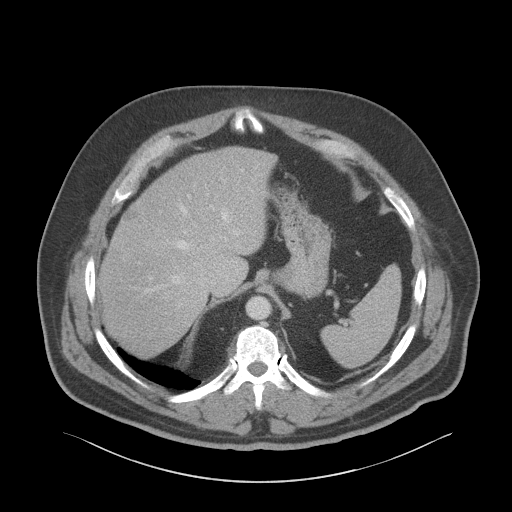

512x512; CT
liver: 99:148:274:355 | hepatic lesion: 123:207:139:222